Pelvis. CT.

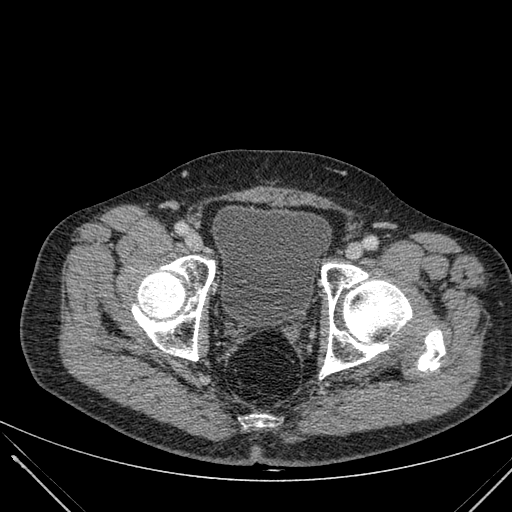
urinary_bladder:
  - <bbox>212, 206, 331, 323</bbox>